MRI. Medial temporal lobe. Field of view 35x49 mm. 35x49 px.
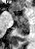

• anterior hippocampus: {"x1": 15, "y1": 16, "x2": 18, "y2": 20}, {"x1": 20, "y1": 14, "x2": 27, "y2": 20}
• posterior hippocampus: {"x1": 16, "y1": 21, "x2": 29, "y2": 35}